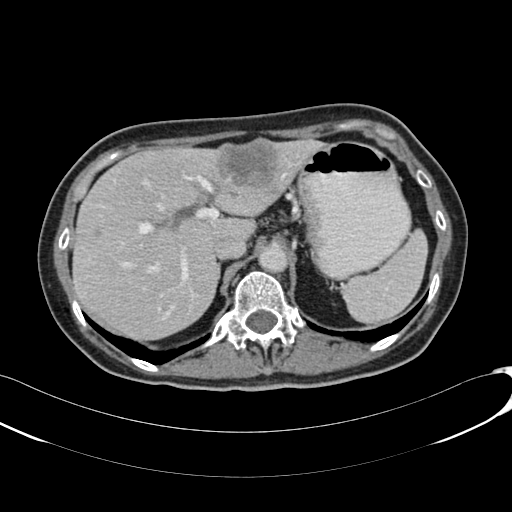 CT, Abdomen
Annotated regions:
- hepatic lesion: (x1=218, y1=140, x2=277, y2=187)
- liver: (x1=73, y1=140, x2=327, y2=339), (x1=227, y1=141, x2=256, y2=146)